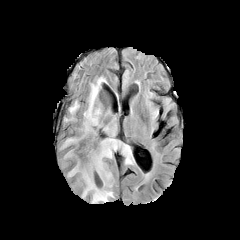
FLAIR magnetic resonance.
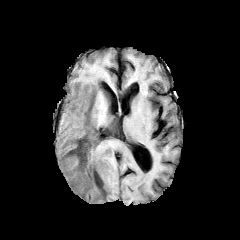
Same slice, T1-weighted MR.
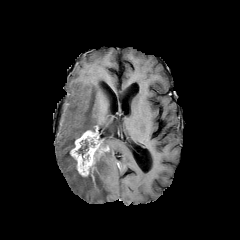
Post-contrast T1-weighted magnetic resonance.
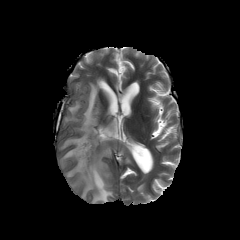
T2-weighted MRI.
Image size 240x240
edema: l=61, t=77, r=127, b=203; l=64, t=101, r=80, b=124 | non-enhancing tumor core: l=76, t=139, r=104, b=160 | enhancing tumor: l=70, t=127, r=102, b=176